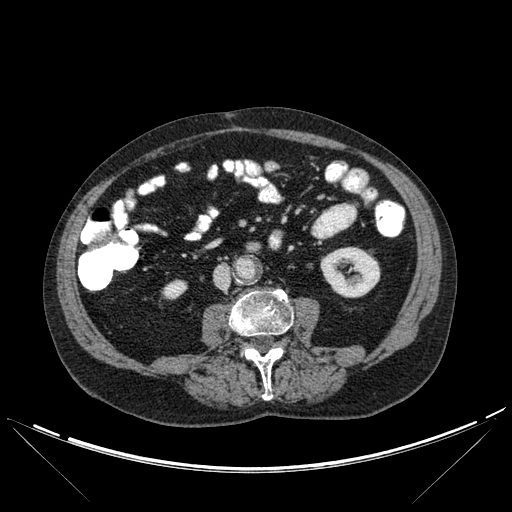

CT scan slice
Bone = x1=230 y1=289 x2=293 y2=335, x1=242 y1=345 x2=283 y2=400.
Kidney = x1=163 y1=280 x2=186 y2=298, x1=321 y1=247 x2=379 y2=296.